Abdomen. Slice 281/466. CT.
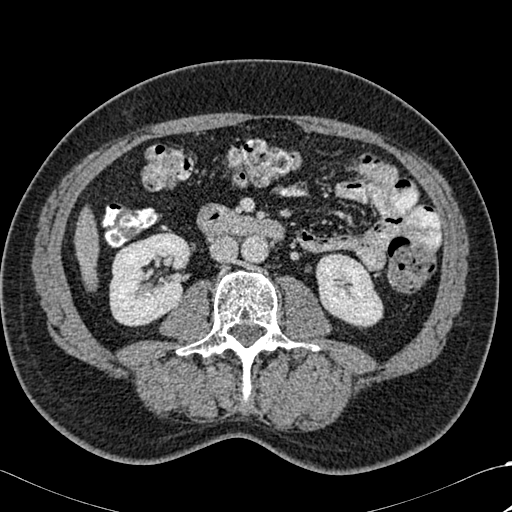 Segmented structures:
* liver: 76, 216, 98, 263
* kidney: 110, 234, 188, 325; 317, 255, 382, 325
* bone: 178, 271, 303, 402